Head, Slice 58 of 155, 240x240
FLAIR magnetic resonance.
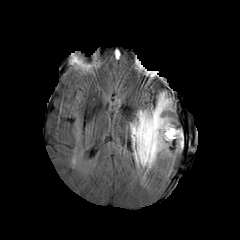
T1-weighted MRI.
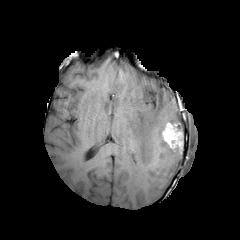
Post-contrast T1-weighted MR.
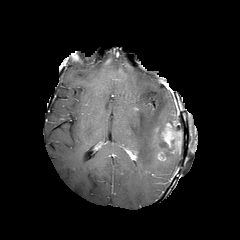
T2-weighted MRI.
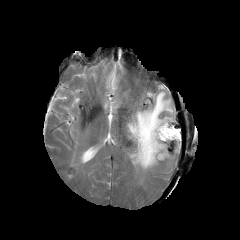
The enhancing tumor appears at x1=162 y1=123 x2=179 y2=143. The non-enhancing tumor core is located at x1=165 y1=133 x2=180 y2=152. The edema appears at x1=127 y1=91 x2=182 y2=170.